Head | 240x240
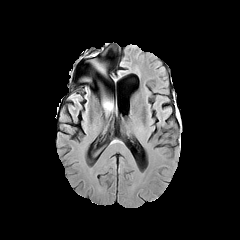
FLAIR magnetic resonance.
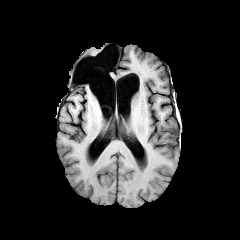
T1-weighted magnetic resonance.
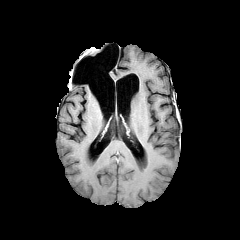
Post-contrast T1-weighted MR image.
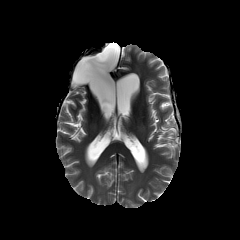
T2-weighted magnetic resonance.
Edema — x1=102 y1=94 x2=113 y2=113.